Image width 33 mm | Magnetic resonance

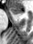

anterior hippocampus: [10, 7, 22, 14]